Image size 512x512, CT
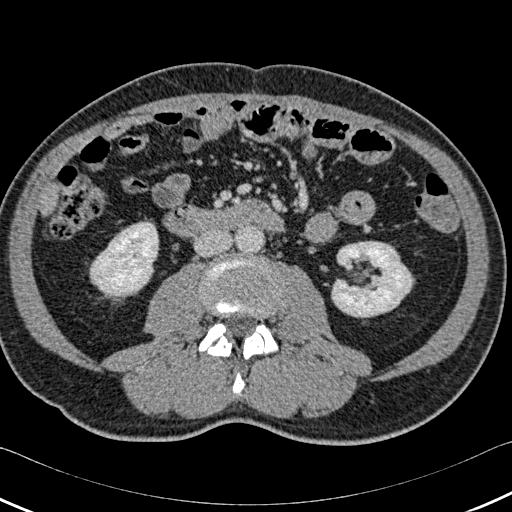

liver:
  - 45:197:57:214
kidney:
  - 332:242:411:316
  - 91:222:158:295
bone:
  - 203:258:275:314
  - 199:324:231:356
  - 233:373:244:394
  - 243:325:277:359